Image size 512x512; Slice 16 of 40; CT scan slice 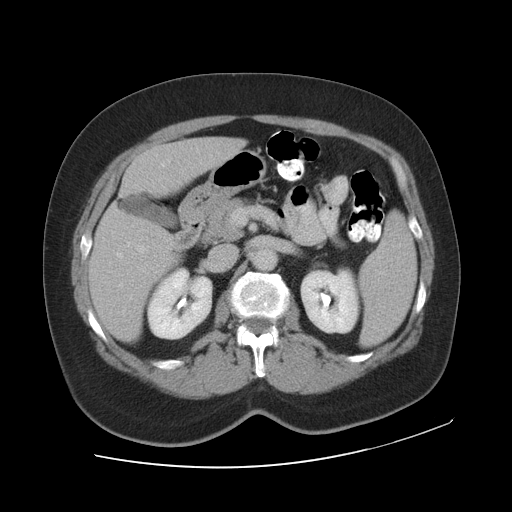
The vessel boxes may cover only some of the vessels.
Hepatic vessel = [x1=115, y1=210, x2=116, y2=212], [x1=127, y1=242, x2=129, y2=245], [x1=143, y1=268, x2=145, y2=271], [x1=167, y1=160, x2=169, y2=161], [x1=162, y1=164, x2=164, y2=166], [x1=117, y1=253, x2=121, y2=257], [x1=138, y1=246, x2=144, y2=251], [x1=152, y1=181, x2=154, y2=188], [x1=119, y1=283, x2=122, y2=286].